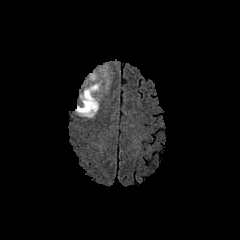
FLAIR MR image.
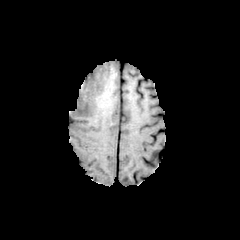
Same slice, T1-weighted MRI.
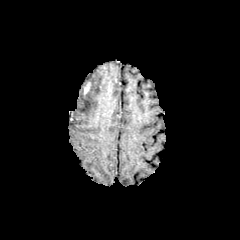
Same slice, post-contrast T1-weighted MRI.
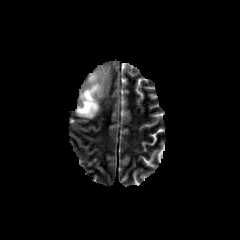
Same slice, T2-weighted MR image.
Brain
The edema lies within box=[76, 72, 100, 117].